CT image | Abdomen | Image width 369 mm
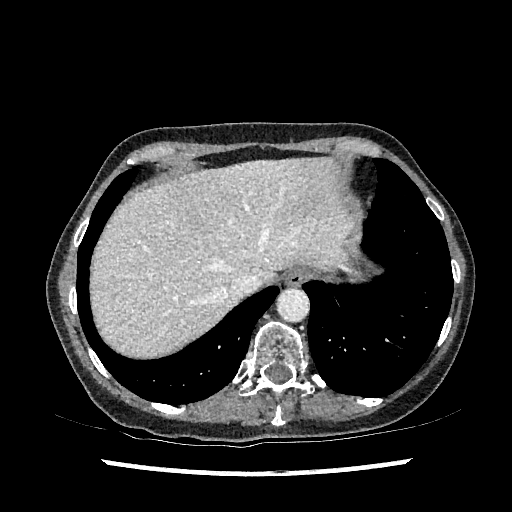
Focal liver lesion — <bbox>293, 194, 315, 216</bbox>.
Liver — <bbox>91, 157, 351, 355</bbox>.